CT image. Liver. 512x512 px.

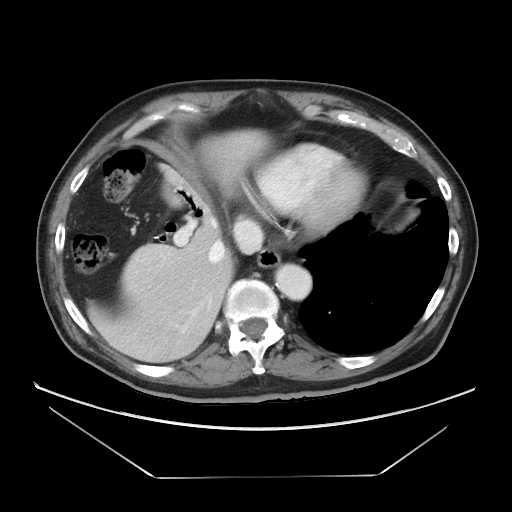 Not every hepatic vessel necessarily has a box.
2 hepatic vessel regions appear at x1=175 y1=232 x2=190 y2=245, x1=208 y1=241 x2=223 y2=262.